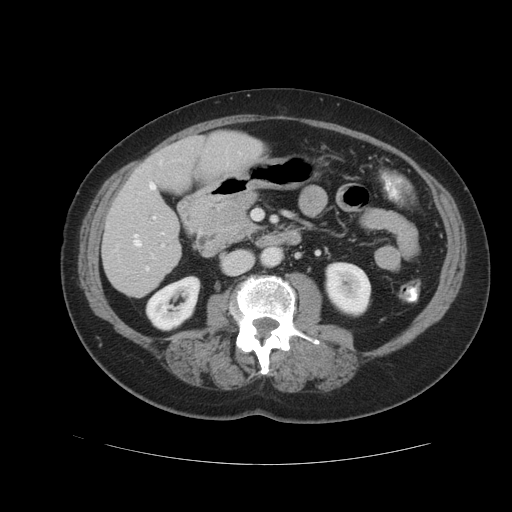 CT image, Abdomen
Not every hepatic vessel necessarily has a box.
4 hepatic vessel regions appear at rect(150, 183, 154, 189); rect(146, 267, 148, 269); rect(134, 234, 140, 245); rect(153, 216, 155, 218).